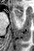

34x51 px. MRI.
The anterior hippocampus appears at x1=14 y1=9 x2=24 y2=22.